CT, Liver, Slice 125/164
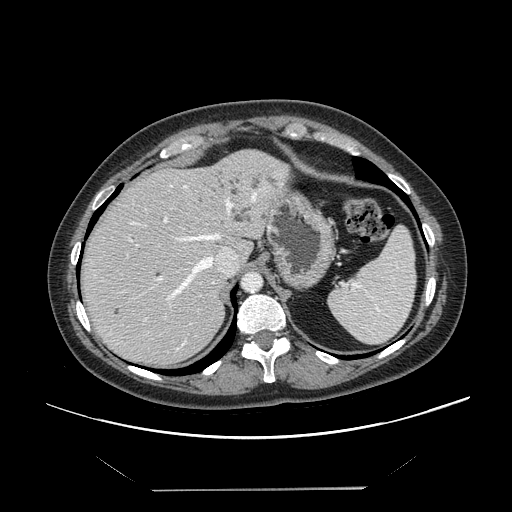 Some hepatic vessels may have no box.
11 hepatic vessel regions are bounded by 94 275 96 278, 164 216 167 222, 248 182 269 202, 166 248 237 305, 128 238 138 245, 178 233 221 241, 130 222 139 224, 223 196 233 215, 226 224 229 226, 155 276 163 281, 141 224 146 226.